Field of view 472x472 mm | Slice 351 of 845 | Abdomen | Computed tomography

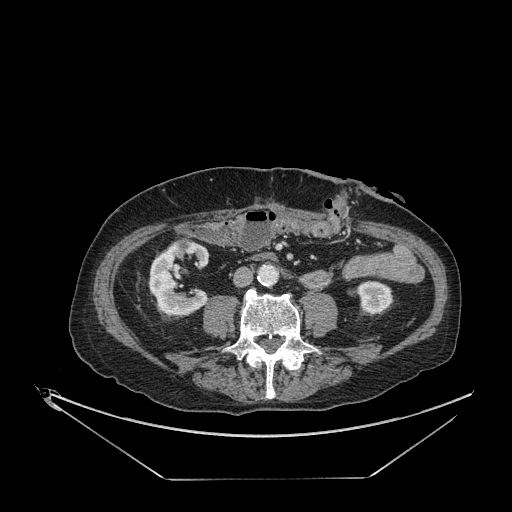
Kidney at <bbox>185, 242, 208, 266</bbox>, <bbox>357, 281, 392, 314</bbox>, <bbox>149, 243, 207, 314</bbox>.